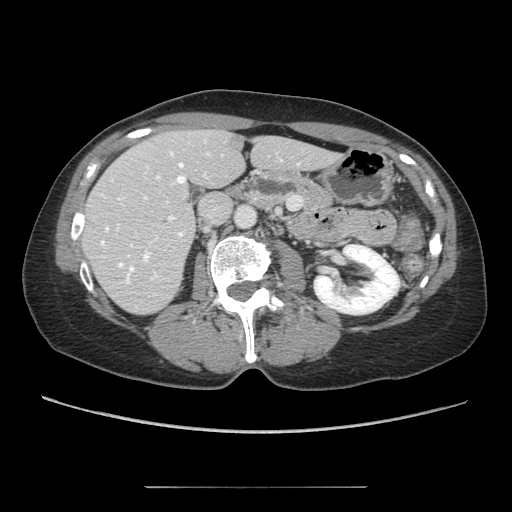

Computed tomography; Abdomen

Pancreas: bounding box [238, 169, 333, 212].
Pancreatic tumor: bounding box [241, 178, 297, 196].